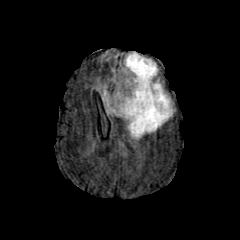
FLAIR MR.
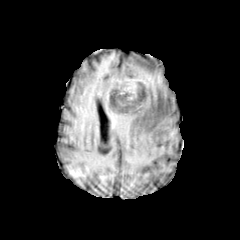
Same slice, T1-weighted MRI.
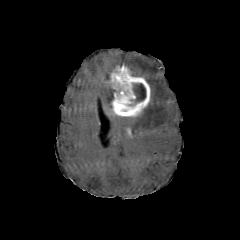
Post-contrast T1-weighted MR.
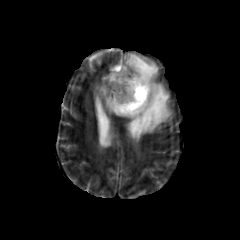
T2-weighted MR image.
Brain | 240x240
2 edema regions are located at 123, 52, 172, 139; 97, 84, 112, 113. The enhancing tumor is located at 109, 64, 150, 116. The non-enhancing tumor core lies within 134, 83, 146, 103.